512x512 px; CT scan slice; Image width 380 mm

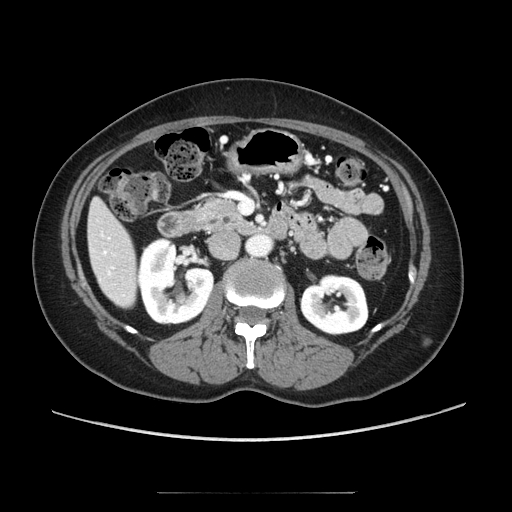

Pancreas = x1=190, y1=199, x2=256, y2=234.